CT slice; Slice 59 of 205; 512x512 px; Field of view 312 mm wide, 3.00 mm slice spacing

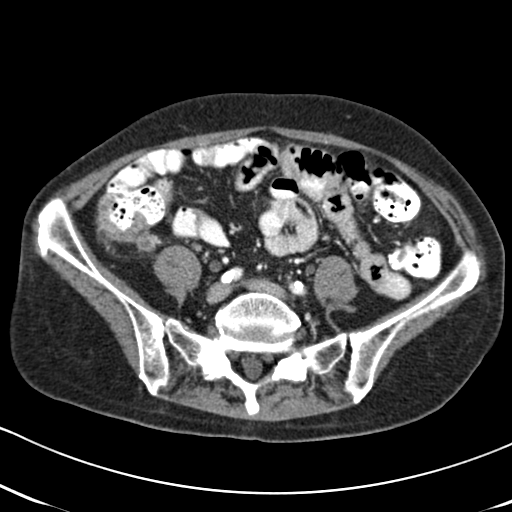
Colon tumor — 97:194:147:240.